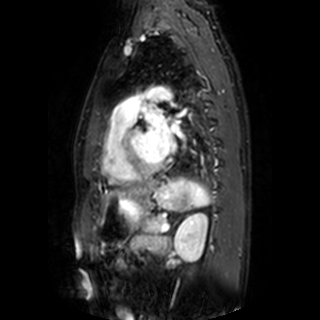

Cardiac | MR image
left atrium: box(171, 124, 180, 134); box(143, 108, 170, 160); box(175, 108, 187, 118)